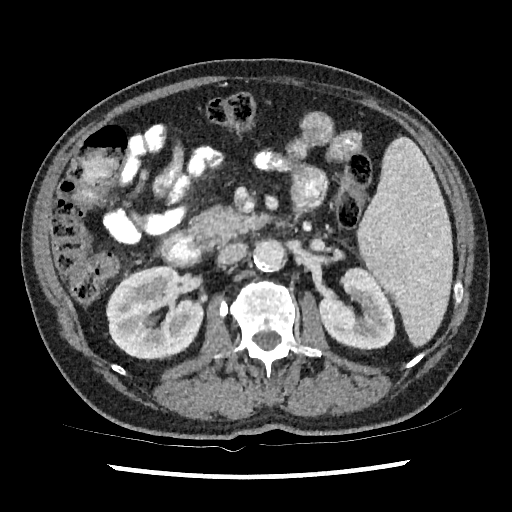
Abdomen; Computed tomography
Kidney: bounding box [106,267,202,358], [320,268,394,348].